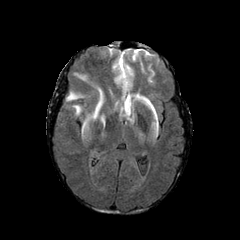
FLAIR MR image.
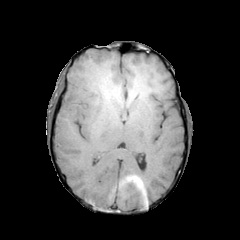
T1-weighted MR image of the same slice.
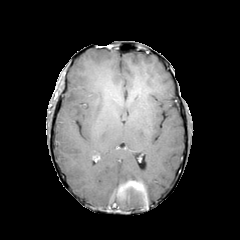
Same slice, post-contrast T1-weighted magnetic resonance.
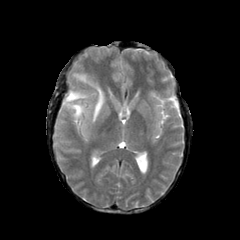
T2-weighted MR of the same slice.
Brain; Image size 240x240
edema: 92, 87, 104, 120; 65, 88, 85, 115; 73, 73, 87, 81